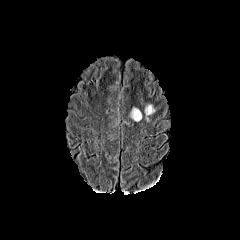
FLAIR MR image.
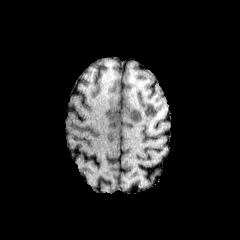
T1-weighted magnetic resonance of the same slice.
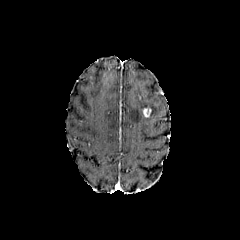
Post-contrast T1-weighted MR image.
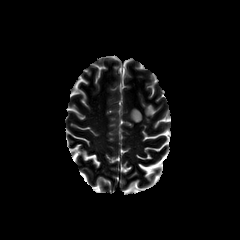
T2-weighted MR of the same slice.
Head
edema:
  - x1=130, y1=106, x2=142, y2=121
enhancing_tumor:
  - x1=143, y1=108, x2=151, y2=117